Image size 512x512. CT scan slice. Slice 42/137. 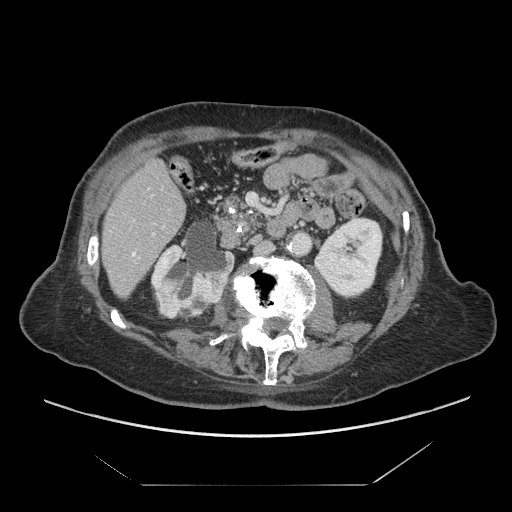 Pancreas at box(210, 194, 265, 232).